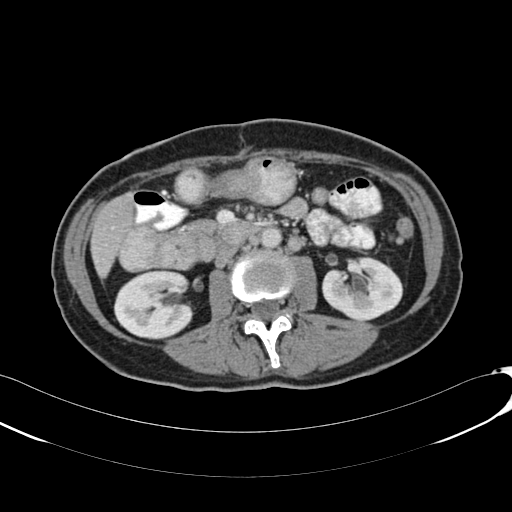 Computed tomography; Abdomen

liver:
  - 91 192 133 276
kidney:
  - 323 258 401 319
  - 115 272 191 337